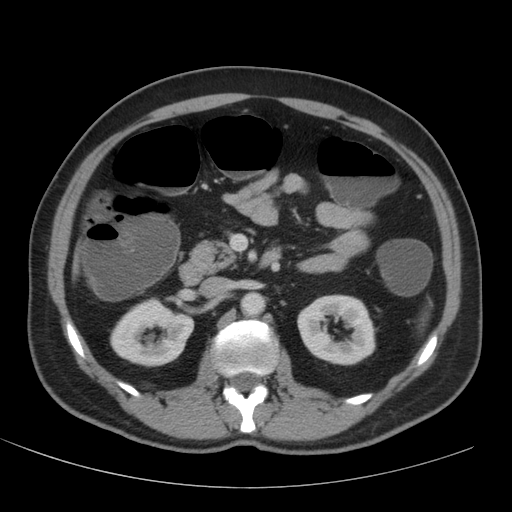

512x512 px, CT

- kidney: {"x1": 297, "y1": 295, "x2": 374, "y2": 364}, {"x1": 111, "y1": 299, "x2": 193, "y2": 365}